FLAIR MR image.
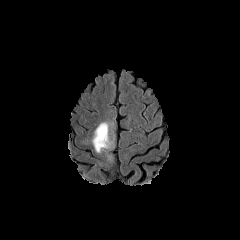
T1-weighted MRI.
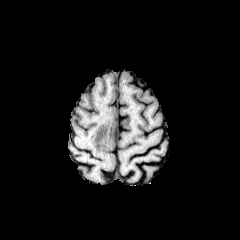
Post-contrast T1-weighted MRI.
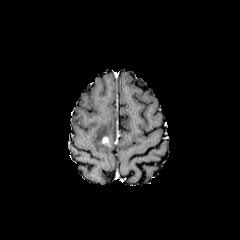
T2-weighted magnetic resonance.
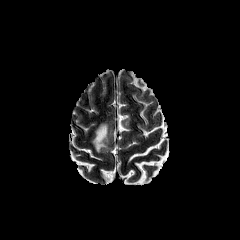
Brain
Enhancing tumor: bounding box (left=102, top=136, right=112, bottom=147).
Edema: bounding box (left=93, top=123, right=109, bottom=152).